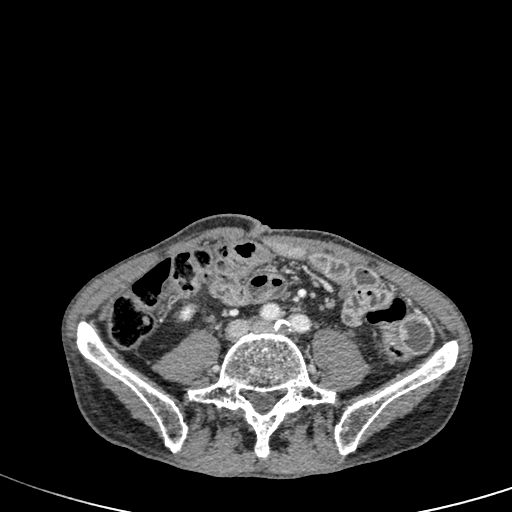 Abdomen; 512x512; CT slice

{
  "kidney": [
    "(x1=180, y1=307, x2=192, y2=319)"
  ]
}